Slice index 44. CT. Abdomen.

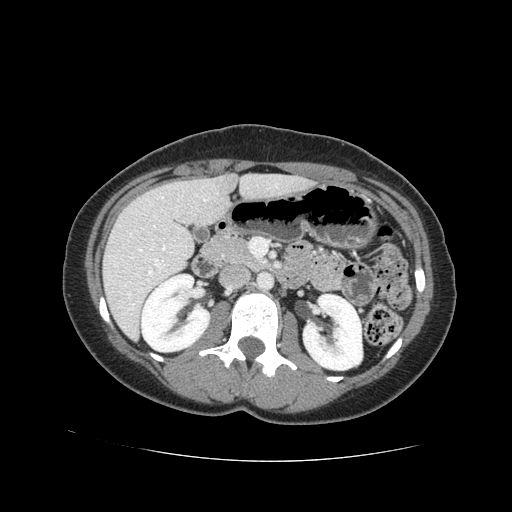 The pancreas appears at region(203, 234, 262, 268).